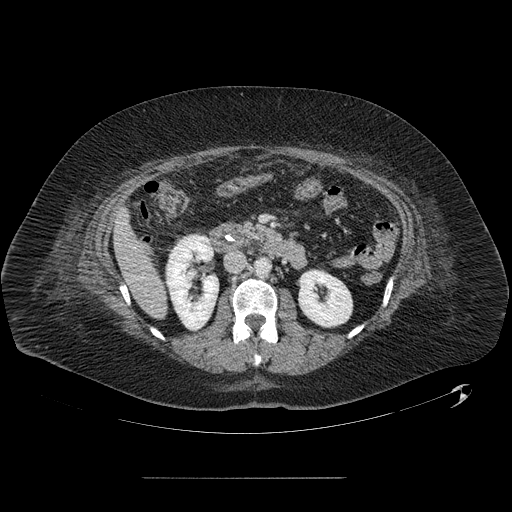 CT scan slice

The pancreas is located at [244, 223, 278, 241].